FLAIR MR.
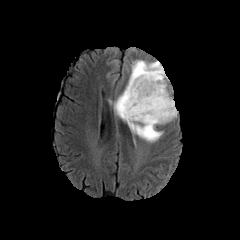
T1-weighted MRI.
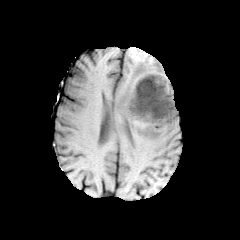
Post-contrast T1-weighted MR.
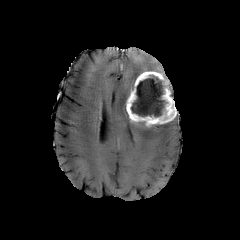
T2-weighted magnetic resonance.
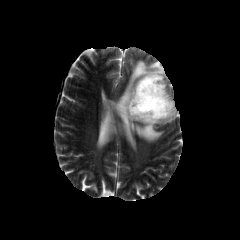
Brain
The non-enhancing tumor core is located at (left=131, top=75, right=164, bottom=116). The edema is bounded by (left=108, top=59, right=168, bottom=142). The enhancing tumor lies within (left=125, top=71, right=176, bottom=127).